Image width 364 mm | Computed tomography | Slice index 17
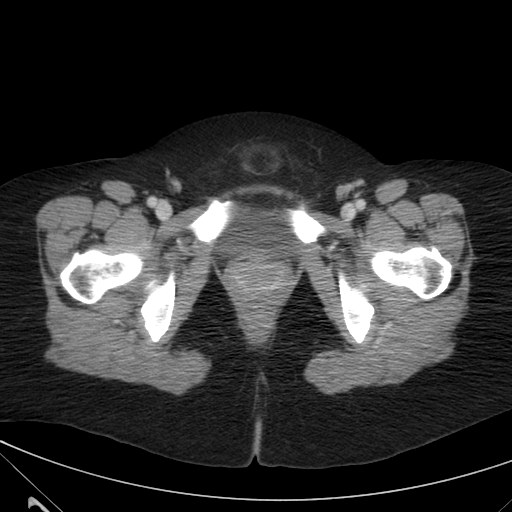
Urinary bladder: bbox=[209, 203, 301, 267].